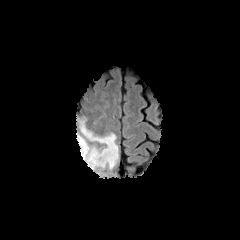
FLAIR magnetic resonance.
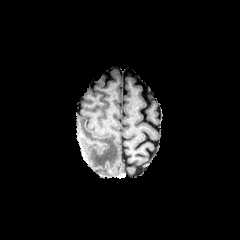
T1-weighted MR image.
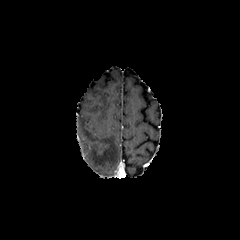
Post-contrast T1-weighted MRI.
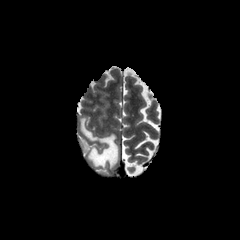
T2-weighted magnetic resonance.
2 edema regions are located at rect(80, 119, 95, 139); rect(91, 134, 118, 166).